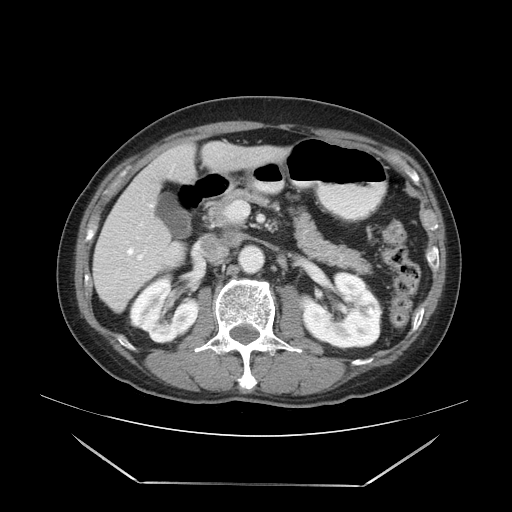 512x512 px; Computed tomography
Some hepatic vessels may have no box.
{"hepatic_vessel": ["region(137, 255, 142, 260)"]}